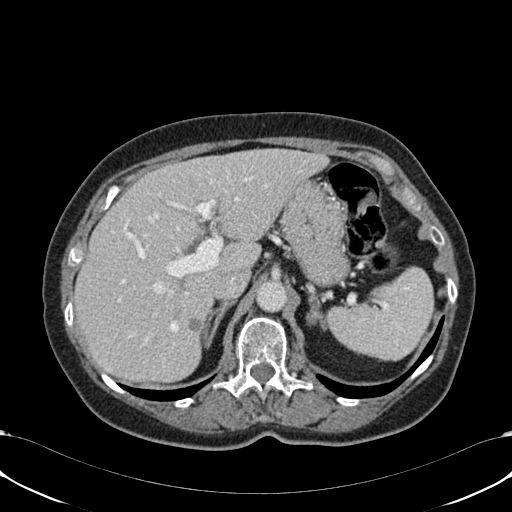

Computed tomography. - hepatic lesion: 188, 317, 199, 330
- liver: 74, 150, 327, 381